FLAIR MRI.
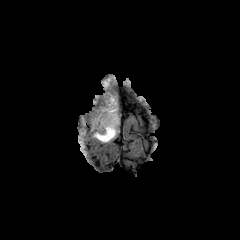
T1-weighted MR.
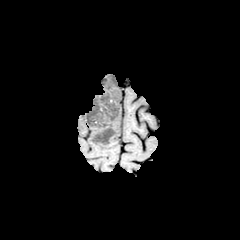
Post-contrast T1-weighted MR image.
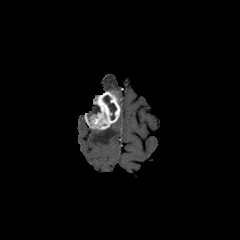
T2-weighted MRI.
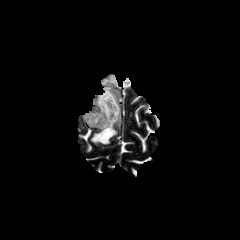
Head
- edema: x1=104 y1=78 x2=111 y2=90, x1=91 y1=120 x2=118 y2=144
- non-enhancing tumor core: x1=104 y1=95 x2=115 y2=112, x1=88 y1=105 x2=100 y2=113
- enhancing tumor: x1=84 y1=91 x2=120 y2=130